Image width 344 mm | CT 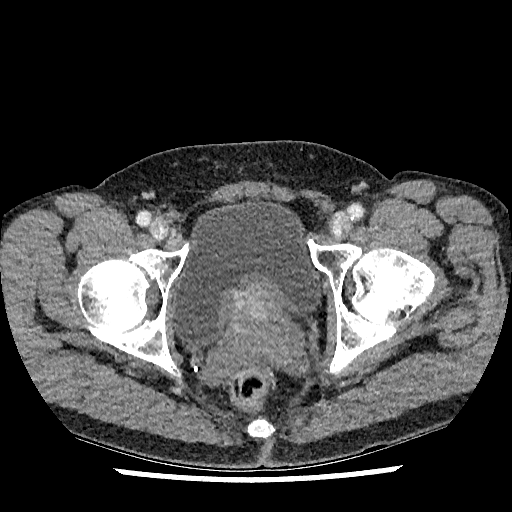 Annotated regions:
• urinary bladder: bbox=[174, 200, 322, 346]